Liver; CT image 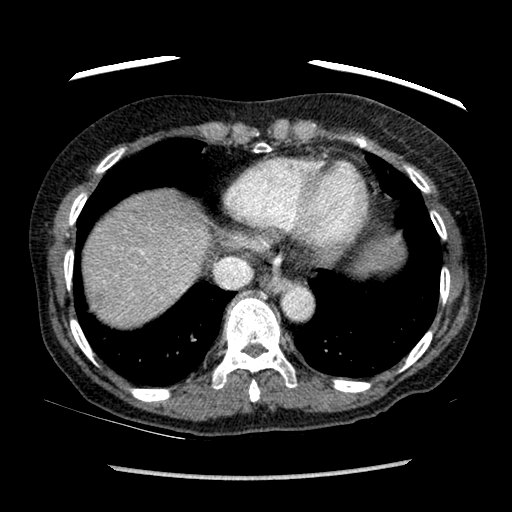

Findings:
* liver: x1=84, y1=195, x2=214, y2=325; x1=360, y1=239, x2=404, y2=272
* liver lesion: x1=90, y1=290, x2=109, y2=310